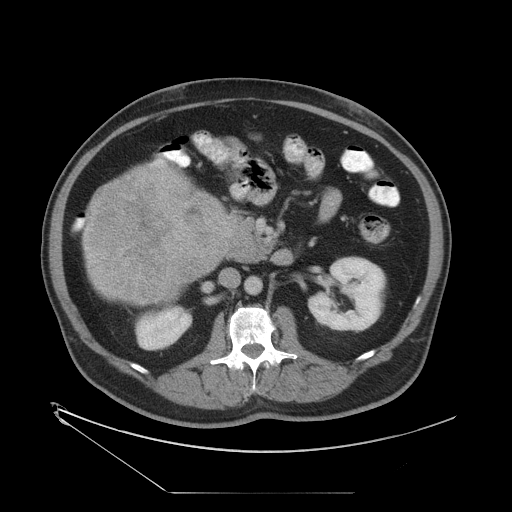 CT slice. Abdomen. 512x512. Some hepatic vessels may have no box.
Liver tumor — (84,160,234,302).